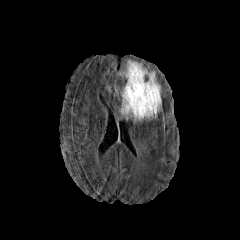
FLAIR MRI.
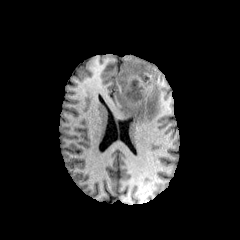
Same slice, T1-weighted MR.
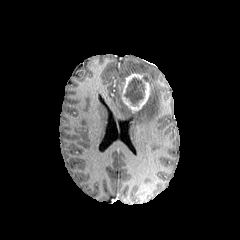
Post-contrast T1-weighted MR of the same slice.
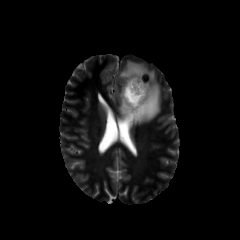
T2-weighted MRI.
The non-enhancing tumor core is located at [124,76,144,106]. The enhancing tumor is located at [122,73,150,112]. 2 edema regions are located at [121,61,161,124], [120,103,131,119].